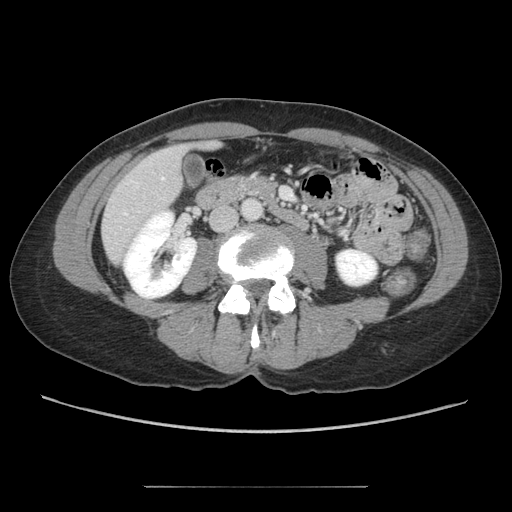

Abdomen. CT slice.

<segmentation>
  <pancreas>(241,173,276,199)</pancreas>
</segmentation>